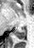

Magnetic resonance. <segmentation>
  <posterior_hippocampus><bbox>14, 30, 25, 39</bbox></posterior_hippocampus>
</segmentation>